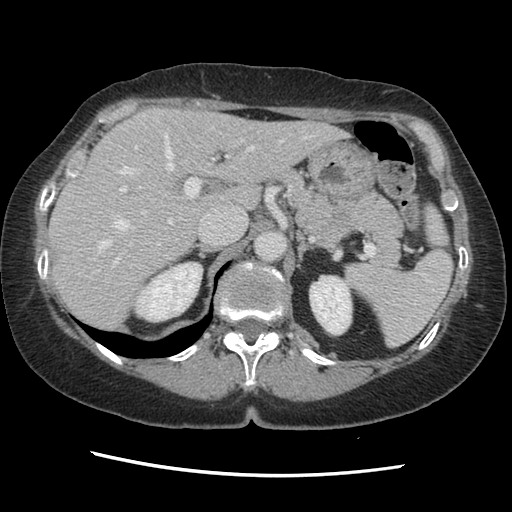

Abdomen. CT.

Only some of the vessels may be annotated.
15 hepatic vessel regions are bounded by box=[303, 136, 311, 138]; box=[157, 242, 159, 244]; box=[164, 132, 173, 170]; box=[119, 165, 134, 175]; box=[112, 257, 119, 266]; box=[279, 140, 282, 141]; box=[246, 146, 253, 150]; box=[135, 146, 136, 148]; box=[99, 240, 110, 251]; box=[120, 187, 125, 191]; box=[185, 178, 199, 196]; box=[142, 211, 146, 213]; box=[114, 219, 132, 229]; box=[168, 219, 172, 223]; box=[241, 138, 243, 141].